Image size 240x240.
FLAIR magnetic resonance.
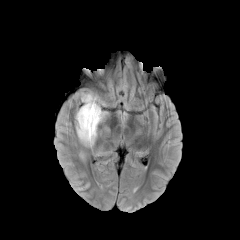
T1-weighted magnetic resonance.
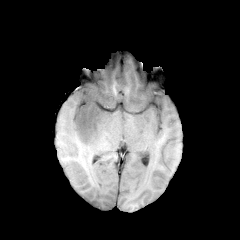
Post-contrast T1-weighted MR image.
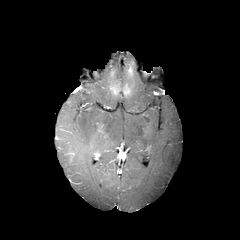
T2-weighted MR.
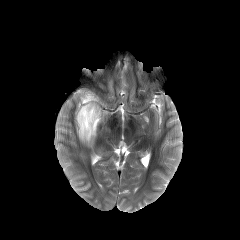
<segmentation>
  <edema>[75, 90, 107, 148]</edema>
</segmentation>